Slice index 176, Liver, CT 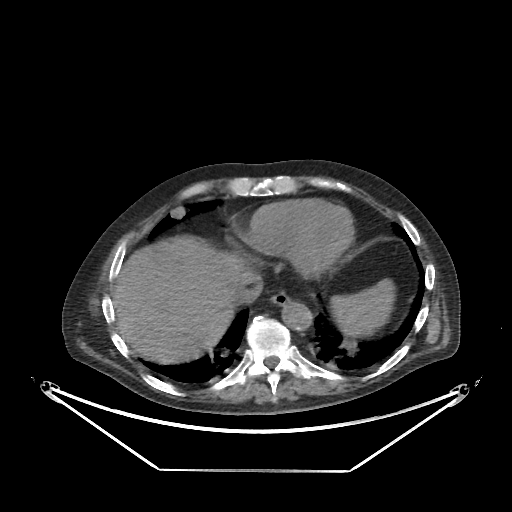
liver:
  - [x1=110, y1=238, x2=260, y2=364]